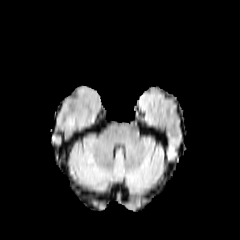
FLAIR MR.
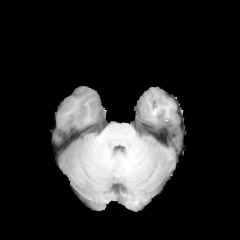
T1-weighted magnetic resonance.
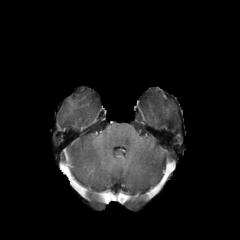
Post-contrast T1-weighted magnetic resonance.
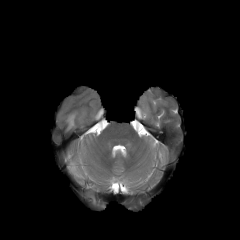
T2-weighted MR image.
Image size 240x240 | Head
Edema — l=68, t=115, r=75, b=128.